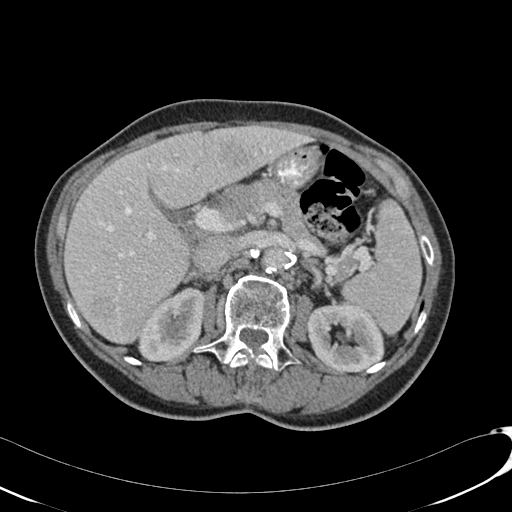 Liver | Computed tomography
Findings:
- liver lesion: bbox(218, 142, 253, 168); bbox(92, 298, 118, 319); bbox(196, 157, 206, 164); bbox(154, 175, 165, 188)
- kidney: bbox(307, 302, 383, 372); bbox(137, 288, 204, 360)
- liver: bbox(65, 127, 314, 342)